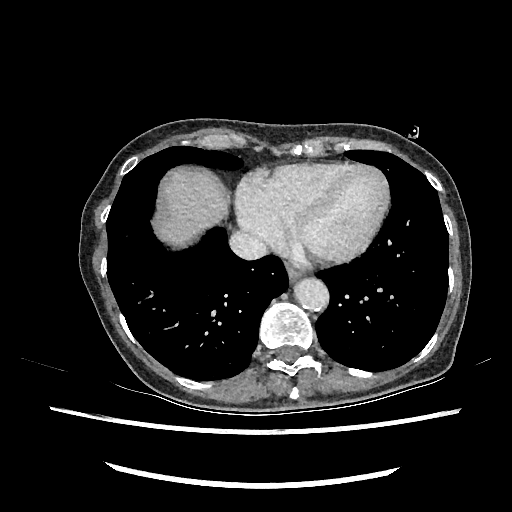

CT
Liver — region(159, 171, 226, 240).